Field of view 330 mm wide, 2.50 mm slice spacing; Slice 54/89; CT image 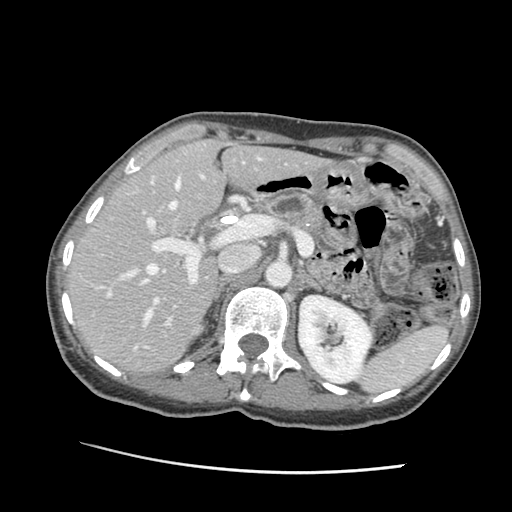

The pancreas is bounded by 259, 193, 325, 241.